Abdomen. CT.
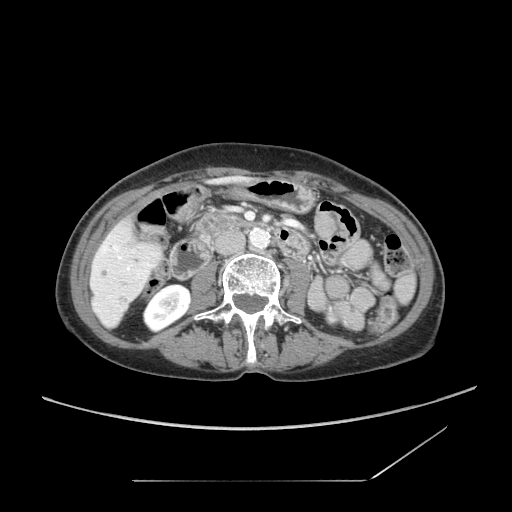 {
  "pancreatic_tumor": [
    "[x1=201, y1=214, x2=229, y2=233]"
  ],
  "pancreas": [
    "[x1=198, y1=215, x2=241, y2=238]"
  ]
}